Image width 240 mm. Image size 240x240.
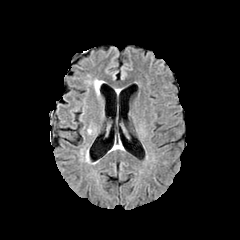
FLAIR magnetic resonance.
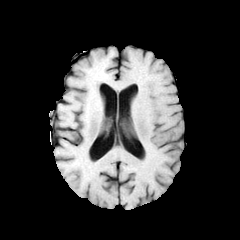
T1-weighted MR image.
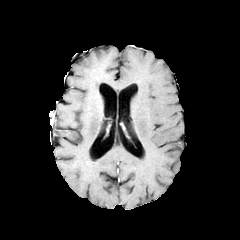
Post-contrast T1-weighted MR image.
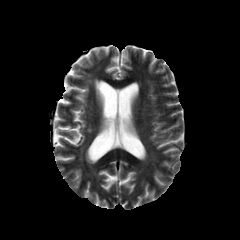
T2-weighted MRI of the same slice.
The edema is bounded by l=93, t=79, r=102, b=96.